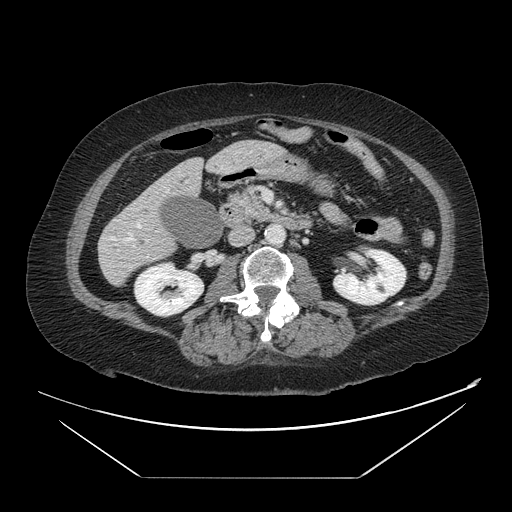 CT image
Pancreas at 230,187,274,222.